Liver; CT scan slice; Slice 364/537; Field of view 496 mm wide, 0.80 mm slice spacing; 512x512
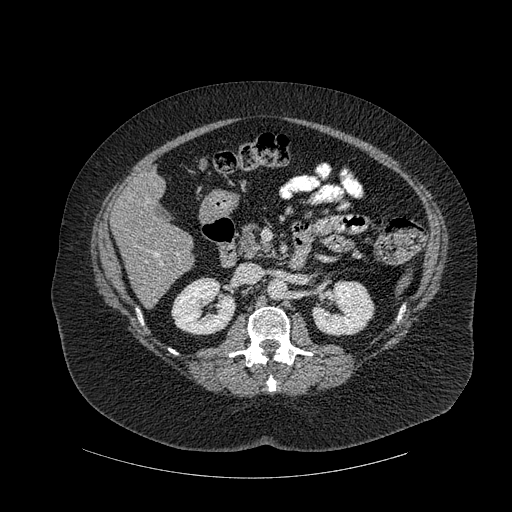
4 bone regions are located at region(137, 309, 143, 324); region(398, 306, 404, 319); region(267, 376, 276, 391); region(229, 307, 312, 366). 2 kidney regions are bounded by region(313, 282, 373, 334); region(172, 278, 234, 333). The liver is at region(110, 172, 194, 303).